Slice index 70
FLAIR MR.
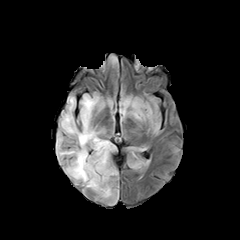
T1-weighted MR.
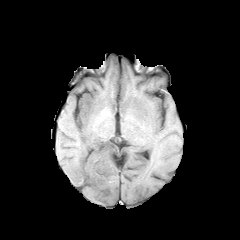
Post-contrast T1-weighted MR.
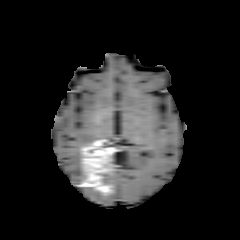
T2-weighted MRI.
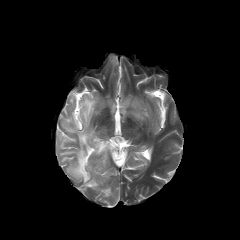
- enhancing tumor: <box>91,139,116,160</box>, <box>81,146,98,188</box>
- non-enhancing tumor core: <box>86,147,113,195</box>
- edema: <box>58,93,99,183</box>, <box>103,170,114,181</box>